CT image. Pelvis.

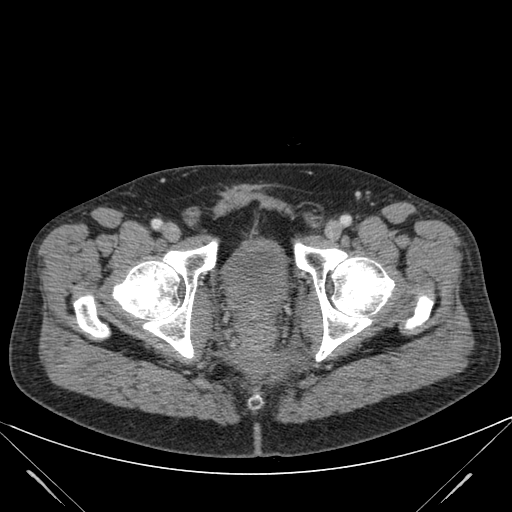

The urinary bladder lies within {"x1": 220, "y1": 239, "x2": 290, "y2": 324}.